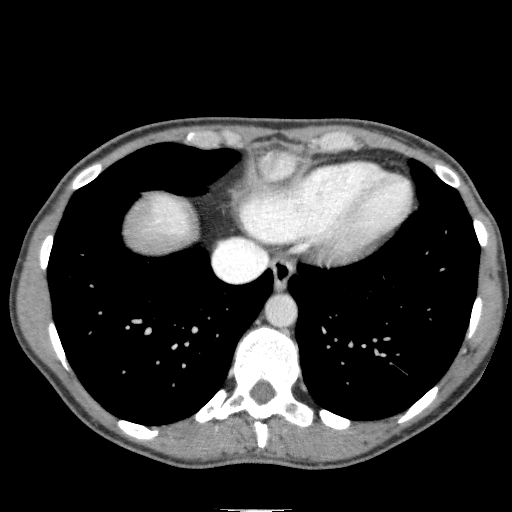
CT slice, Image size 512x512
liver: (125,193,194,253), (256,153,301,183)